Abdomen; CT image; Slice 342 of 574 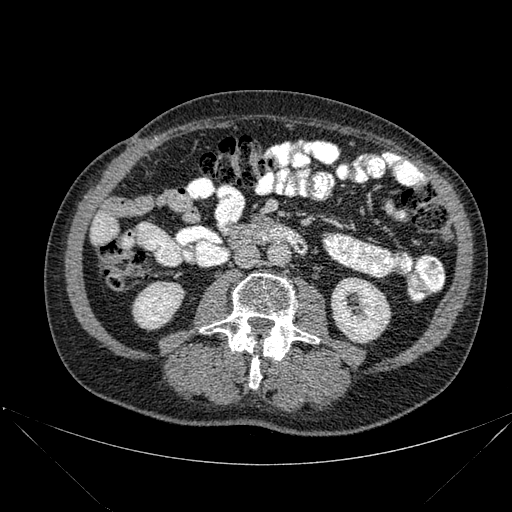
* bone: bbox=[200, 273, 319, 360]; bbox=[249, 356, 261, 388]
* kidney: bbox=[331, 278, 390, 342]; bbox=[133, 282, 183, 328]